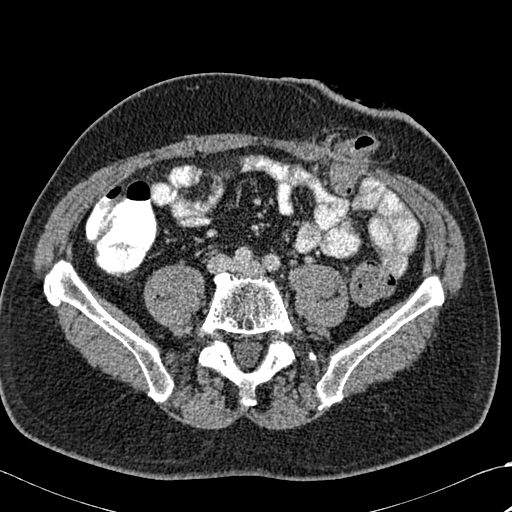
CT | 512x512

3 bone regions are located at x1=44 y1=261 x2=173 y2=401, x1=316 y1=276 x2=443 y2=408, x1=199 y1=272 x2=294 y2=405.